Slice 48 of 110. CT. 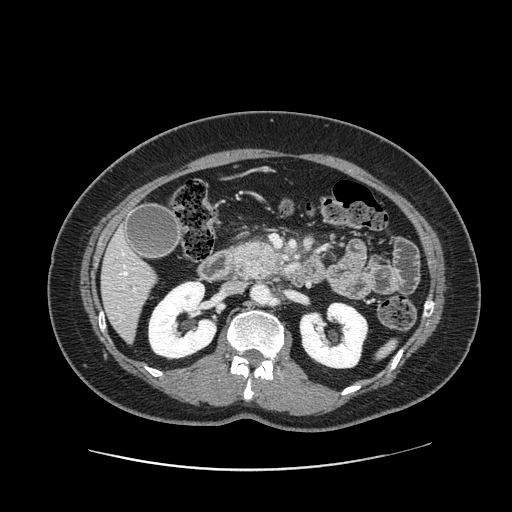
Pancreas at {"x1": 233, "y1": 241, "x2": 283, "y2": 278}.
Pancreatic tumor at {"x1": 247, "y1": 247, "x2": 266, "y2": 260}.